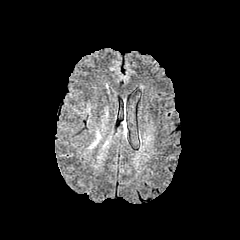
FLAIR magnetic resonance.
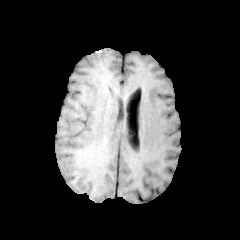
T1-weighted MR image of the same slice.
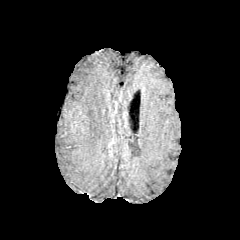
Same slice, post-contrast T1-weighted MRI.
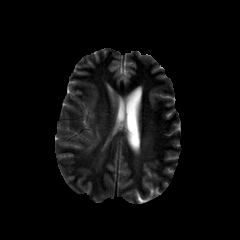
T2-weighted magnetic resonance.
Brain
<segmentation>
  <edema>{"x1": 88, "y1": 128, "x2": 101, "y2": 151}</edema>
</segmentation>